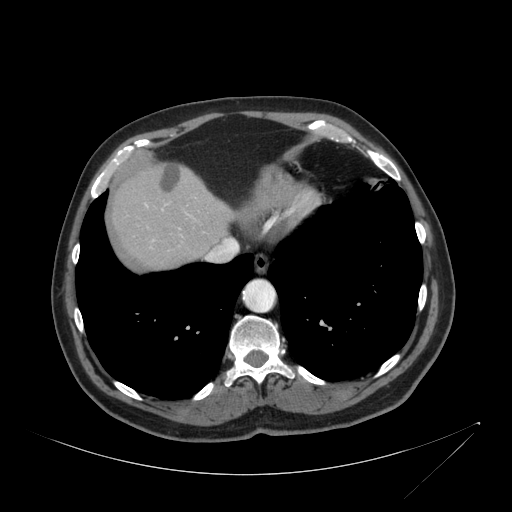
CT scan slice

liver: box(111, 162, 234, 266)